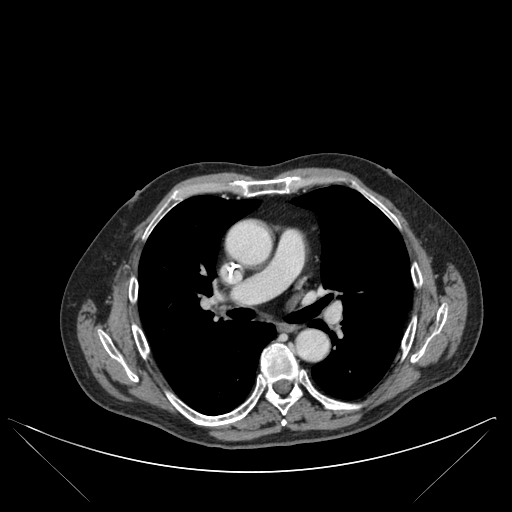

CT, Image size 512x512

<segmentation>
  <lung>rect(138, 196, 275, 415); rect(285, 185, 411, 398)</lung>
  <bone>rect(370, 196, 396, 220); rect(234, 177, 295, 196); rect(411, 263, 422, 286); rect(411, 305, 447, 362); rect(132, 325, 148, 357); rect(145, 207, 164, 235); rect(167, 344, 359, 425); rect(402, 317, 416, 357); rect(129, 277, 137, 301); rect(99, 331, 138, 381)</bone>
</segmentation>